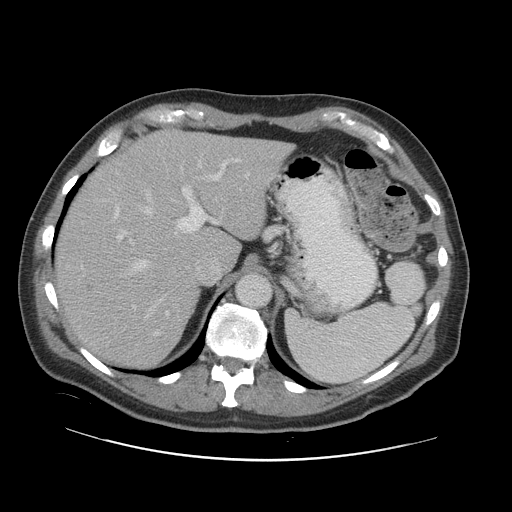
CT image; Liver
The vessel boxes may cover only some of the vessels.
Hepatic vessel = (117, 231, 126, 239), (211, 160, 229, 180), (145, 208, 152, 214), (129, 239, 132, 242), (132, 305, 135, 309), (114, 205, 119, 217), (178, 205, 220, 232), (182, 187, 191, 198), (230, 158, 240, 161).